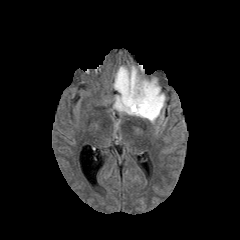
FLAIR MRI.
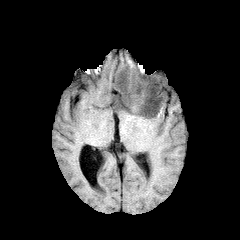
Same slice, T1-weighted MR image.
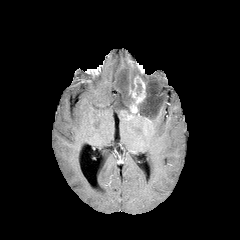
Same slice, post-contrast T1-weighted magnetic resonance.
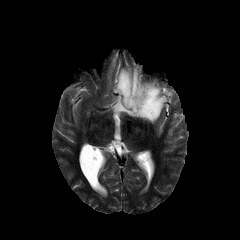
T2-weighted MR of the same slice.
Brain
Non-enhancing tumor core: bounding box l=137, t=82, r=154, b=115; l=118, t=78, r=134, b=109.
Edema: bounding box l=111, t=62, r=168, b=125.
Enhancing tumor: bounding box l=129, t=76, r=146, b=115.